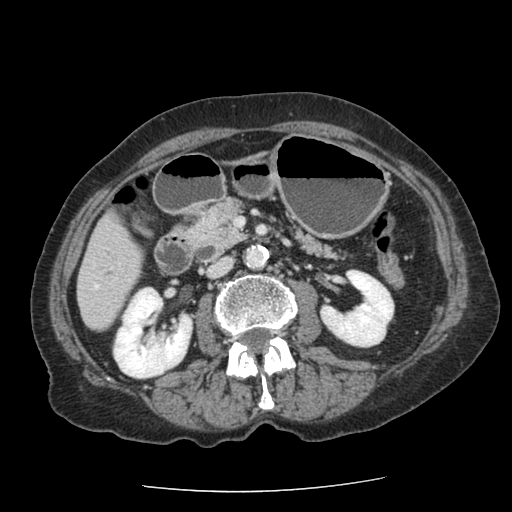

Abdomen; CT slice
Pancreas — left=188, top=199, right=243, bottom=253; left=295, top=230, right=336, bottom=257.